FLAIR MR image.
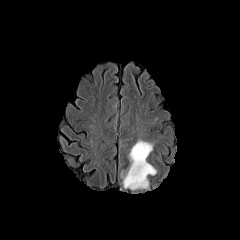
T1-weighted MRI.
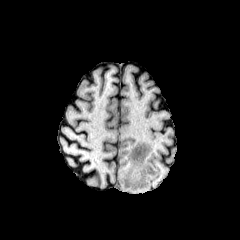
Post-contrast T1-weighted magnetic resonance.
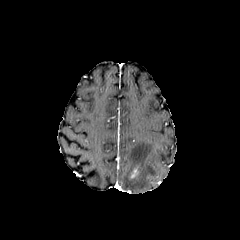
T2-weighted magnetic resonance.
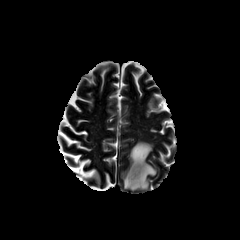
240x240 px
edema: [x1=123, y1=140, x2=156, y2=190]